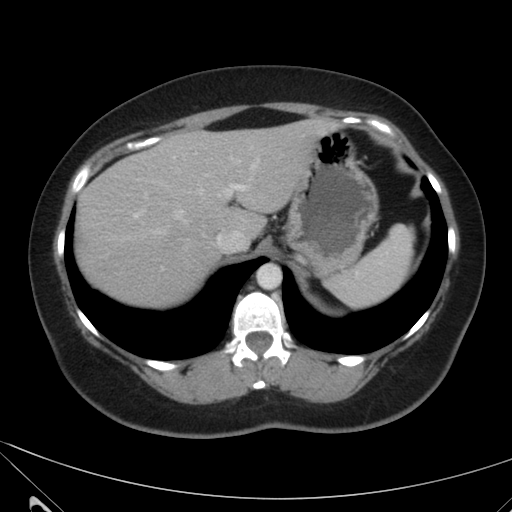

CT image.

Liver = x1=77 y1=118 x2=339 y2=305.